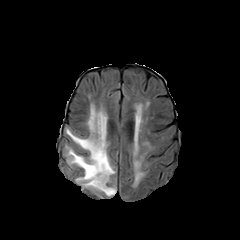
FLAIR MR image.
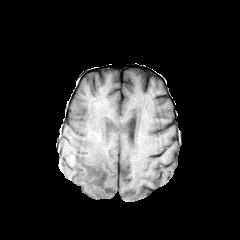
T1-weighted MR of the same slice.
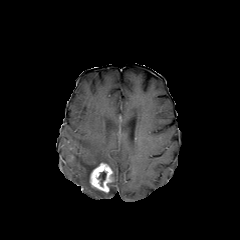
Same slice, post-contrast T1-weighted magnetic resonance.
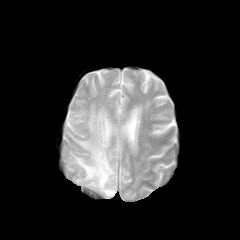
T2-weighted MR image.
Enhancing tumor — region(90, 163, 113, 193).
Non-enhancing tumor core — region(99, 172, 105, 182).
Edema — region(65, 105, 117, 198).